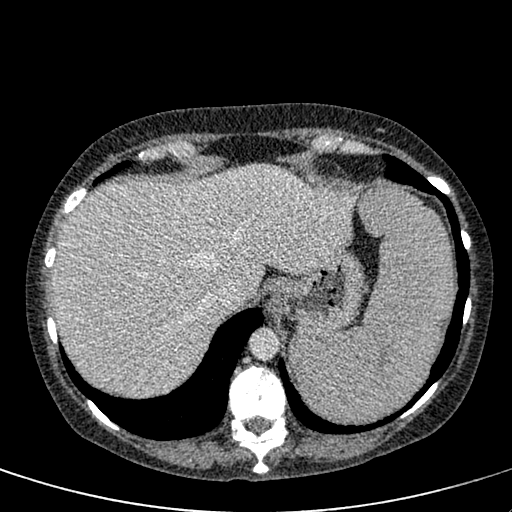

CT; Liver
{
  "liver": [
    "[55,165,359,396]"
  ]
}